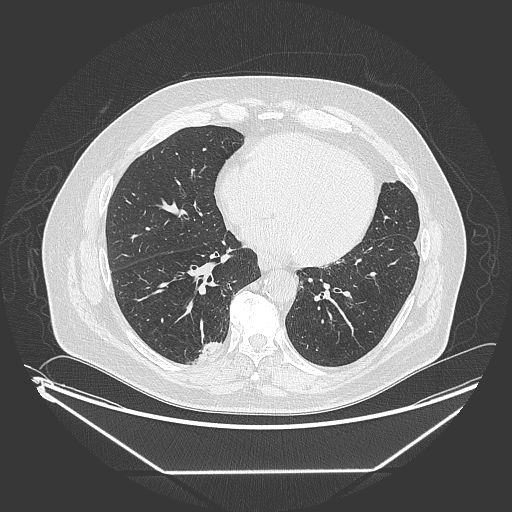
Thorax, Image size 512x512, CT slice
Lung tumor: bounding box region(187, 341, 222, 364).